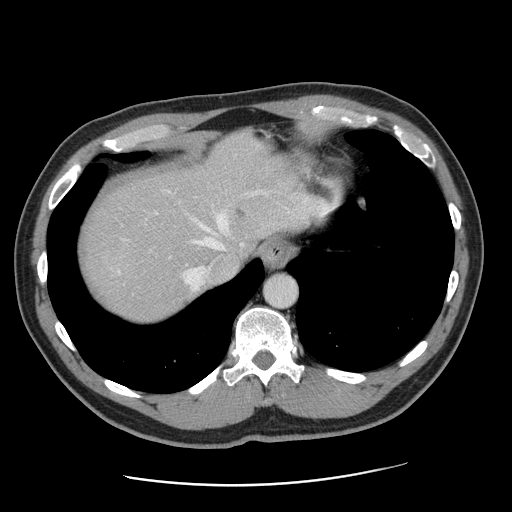
Liver. CT. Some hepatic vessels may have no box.
The liver tumor is bounded by 181 297 192 307. 4 hepatic vessel regions are bounded by 198 221 208 228, 217 212 227 229, 251 191 262 194, 184 236 246 291.